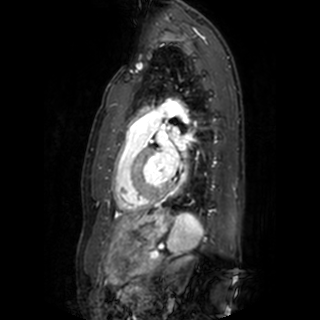 MR image

left_atrium:
  - (left=156, top=132, right=178, bottom=177)
  - (left=169, top=127, right=185, bottom=150)